240x240 px; Brain
FLAIR MR.
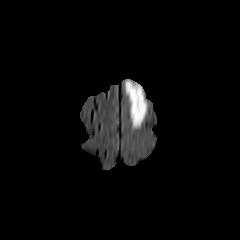
T1-weighted MRI.
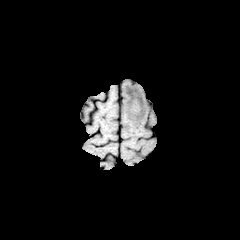
Post-contrast T1-weighted magnetic resonance.
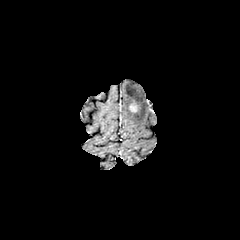
T2-weighted MRI.
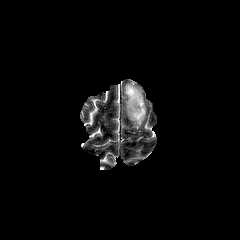
The edema appears at (124,80,147,129).